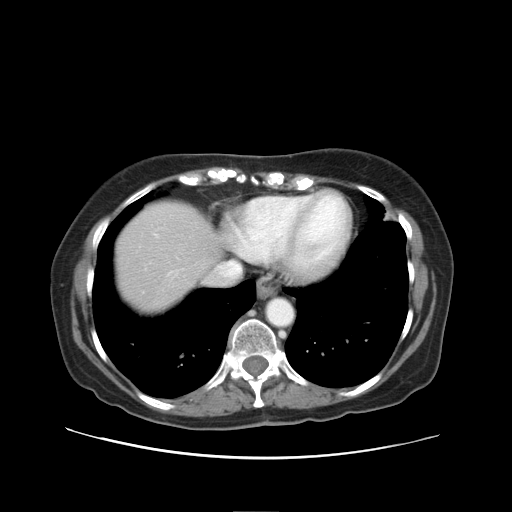
CT slice; Liver

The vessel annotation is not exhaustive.
Findings:
• hepatic vessel: (left=214, top=261, right=239, bottom=282), (left=208, top=280, right=212, bottom=282)